Field of view 464 mm wide, 5.00 mm slice spacing, Computed tomography 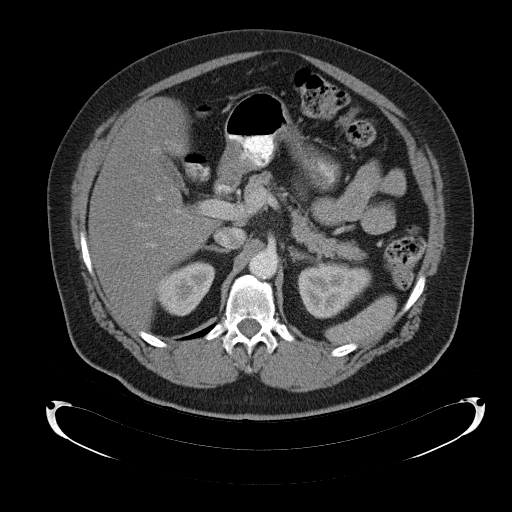
Spleen: (328,296,395,344).